Brain.
FLAIR MRI.
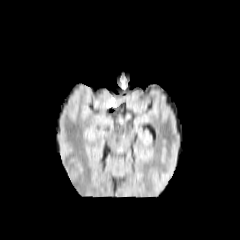
T1-weighted MR.
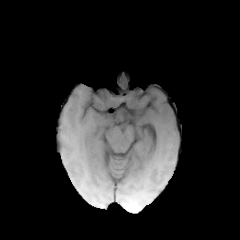
Post-contrast T1-weighted MR.
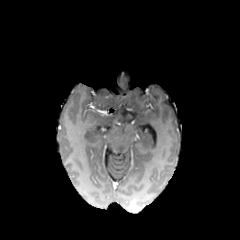
T2-weighted MR image.
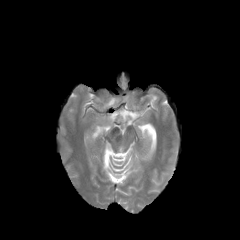
Non-enhancing tumor core: bounding box 91,88,112,109.